Field of view 391 mm wide, 0.80 mm slice spacing. Abdomen. CT image.

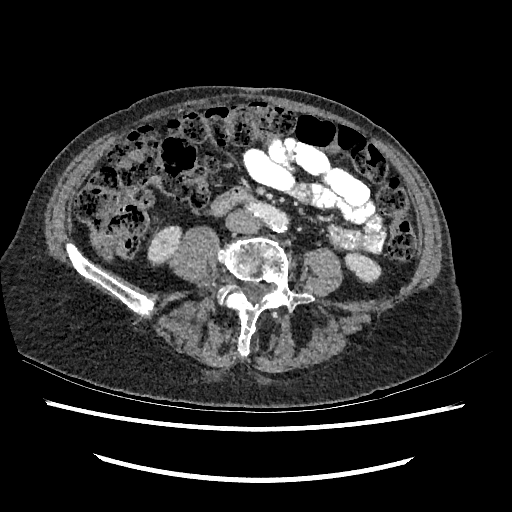 {"kidney": ["region(346, 253, 380, 281)", "region(149, 228, 181, 260)"]}